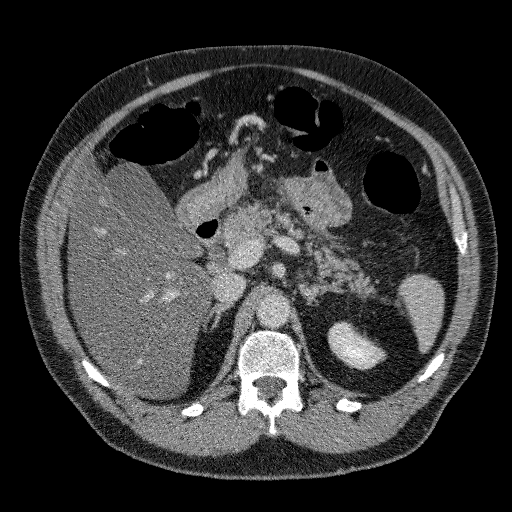

Abdomen. CT slice. {"kidney": ["x1=330, y1=323, x2=379, y2=366"], "liver": ["x1=68, y1=161, x2=212, y2=398"]}